FLAIR MRI.
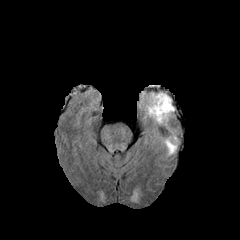
T1-weighted MR image.
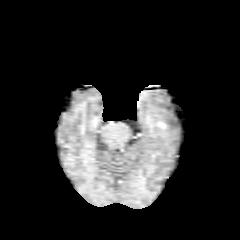
Post-contrast T1-weighted MR.
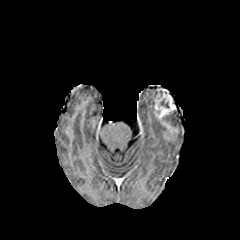
T2-weighted MRI.
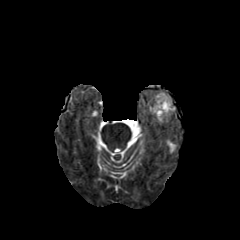
240x240 px
Annotated regions:
- edema: (146,104,155,118), (165,141,176,154)
- enhancing tumor: (152,90,175,122)